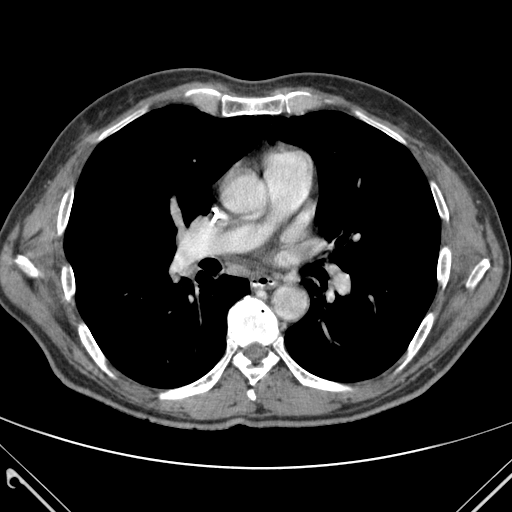
CT scan slice | Image size 512x512

Annotated regions:
* bone: 432, 184, 448, 219; 16, 256, 37, 275; 437, 248, 450, 286; 160, 296, 349, 398; 99, 111, 142, 139; 247, 390, 255, 399; 467, 259, 489, 286; 79, 325, 109, 373; 401, 314, 432, 367; 354, 112, 403, 141; 57, 190, 73, 233; 186, 89, 309, 116; 62, 267, 74, 299
* lung: 64, 105, 440, 388